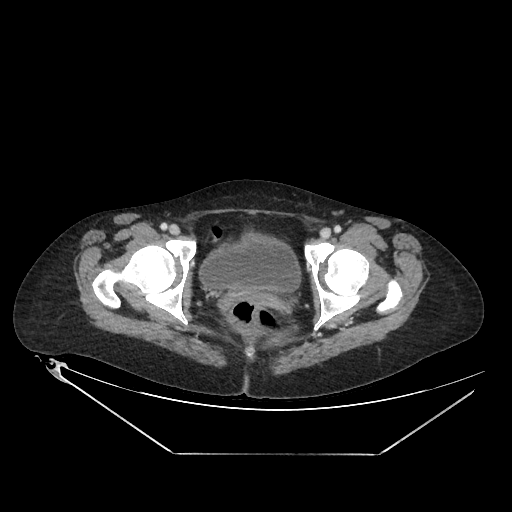 CT scan slice
- urinary bladder: 200, 231, 300, 296